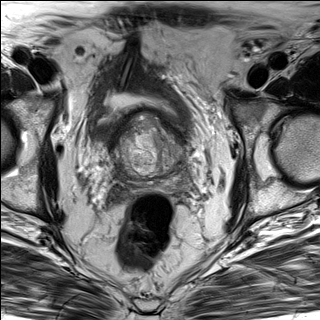
T2-weighted MRI.
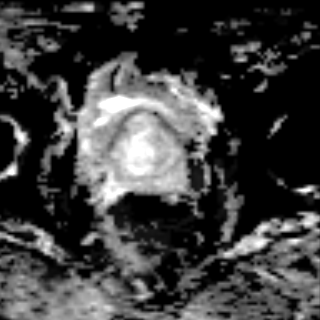
ADC MR of the same slice.
320x320 px, Pelvis
Segmented structures:
- prostate transition zone: box=[113, 114, 185, 183]